Thorax. Slice 135 of 322. CT slice. 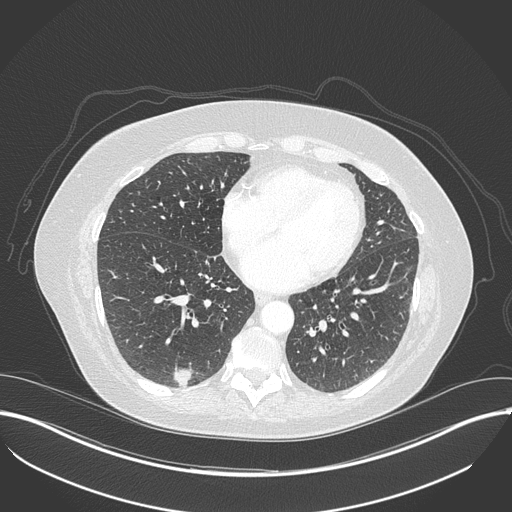
Lung tumor: {"x1": 173, "y1": 366, "x2": 193, "y2": 386}.